CT scan slice; 512x512
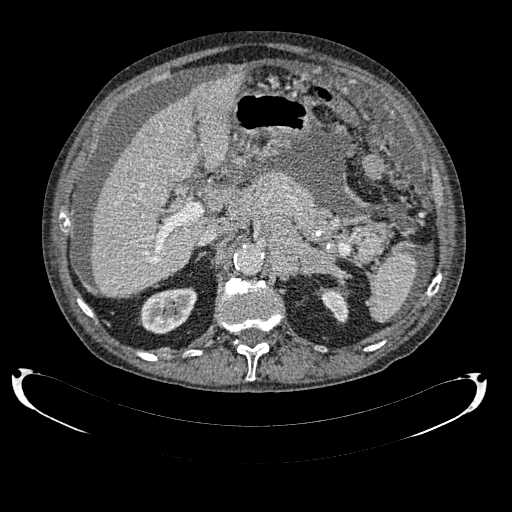

Kidney at [x1=141, y1=288, x2=196, y2=332], [x1=322, y1=290, x2=347, y2=321].
Liver at [x1=91, y1=71, x2=246, y2=296].